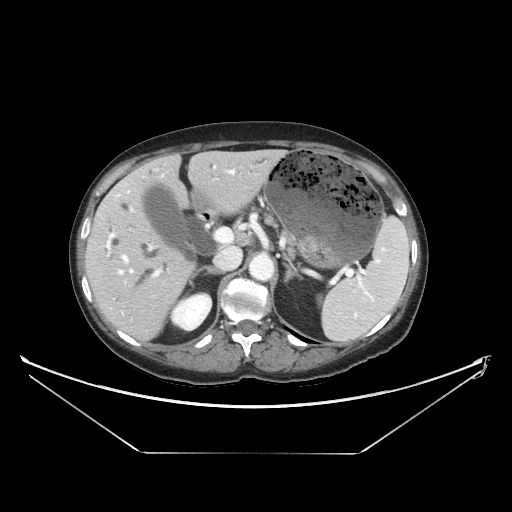
CT. Image size 512x512.

<segmentation>
  <pancreas>bbox(288, 241, 295, 254); bbox(265, 214, 275, 225)</pancreas>
</segmentation>